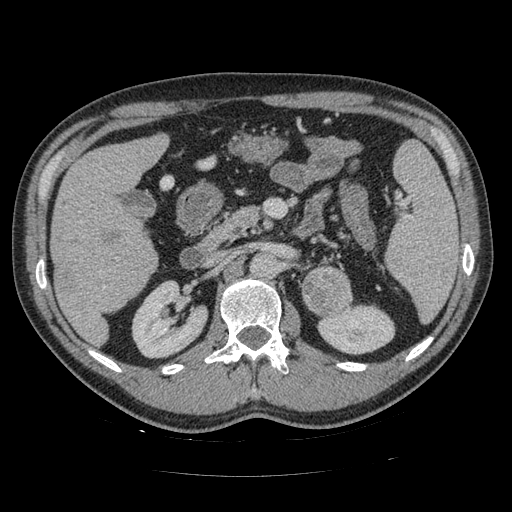

Abdomen. CT scan slice.

{
  "pancreatic_tumor": [
    "(left=302, top=266, right=352, bottom=316)"
  ],
  "pancreas": [
    "(left=223, top=206, right=258, bottom=236)"
  ]
}